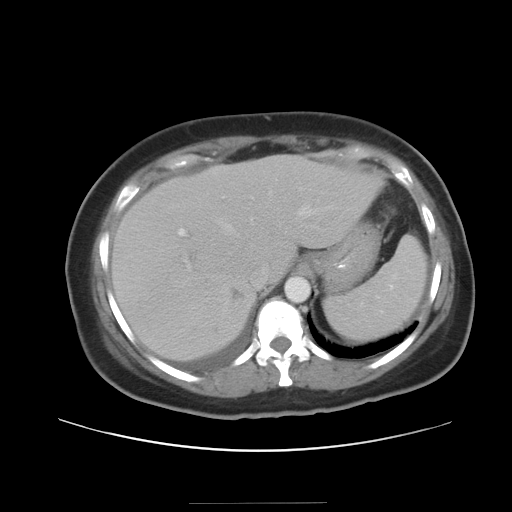

CT scan slice. 512x512.
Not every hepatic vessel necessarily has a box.
hepatic_vessel:
  - (left=253, top=267, right=267, bottom=287)
  - (left=215, top=218, right=237, bottom=235)
  - (left=296, top=202, right=331, bottom=217)
  - (left=309, top=189, right=311, bottom=190)